FLAIR MRI.
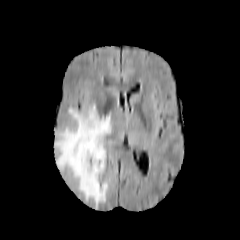
T1-weighted MR.
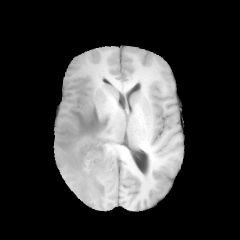
Post-contrast T1-weighted magnetic resonance.
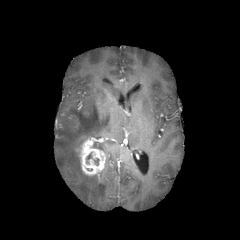
T2-weighted MR image.
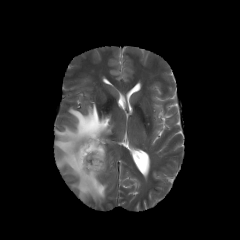
Brain
Edema = x1=55 y1=104 x2=113 y2=204.
Enhancing tumor = x1=78 y1=139 x2=105 y2=175.